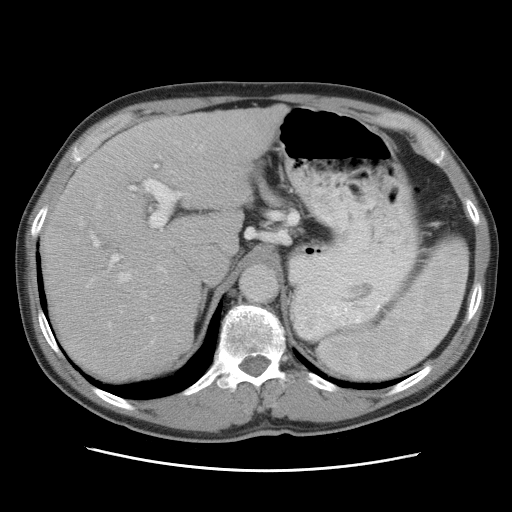
Abdomen. CT slice.

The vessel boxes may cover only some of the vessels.
Hepatic vessel at l=150, t=317, r=153, b=320; l=199, t=146, r=203, b=150; l=89, t=231, r=99, b=246; l=150, t=340, r=154, b=345; l=108, t=323, r=110, b=327; l=159, t=155, r=160, b=158; l=97, t=205, r=100, b=208; l=118, t=273, r=130, b=282; l=108, t=254, r=122, b=269; l=135, t=271, r=136, b=273; l=145, t=181, r=179, b=227; l=141, t=292, r=145, b=297; l=153, t=165, r=157, b=168; l=157, t=266, r=165, b=272; l=173, t=180, r=174, b=182.